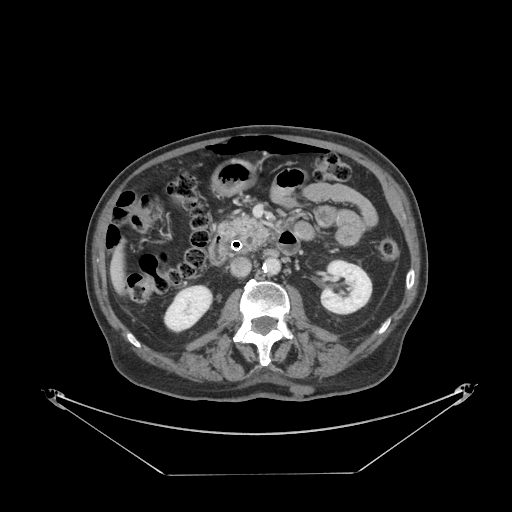
CT scan slice; Image size 512x512
Pancreas: 220:218:268:249.